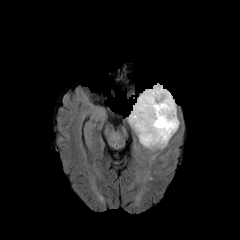
FLAIR MR.
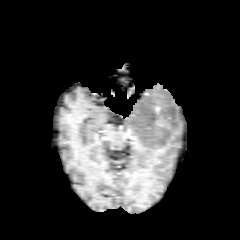
T1-weighted MRI.
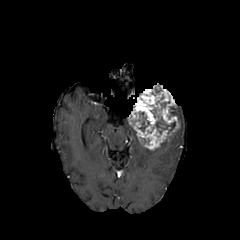
Post-contrast T1-weighted magnetic resonance.
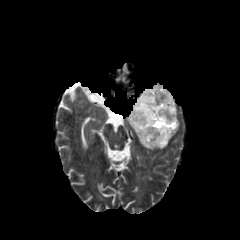
T2-weighted MRI.
Edema: rect(151, 121, 180, 150).
Non-enhancing tumor core: rect(168, 107, 177, 118); rect(151, 108, 175, 133); rect(138, 112, 150, 130).
Enhancing tumor: rect(129, 85, 178, 149).